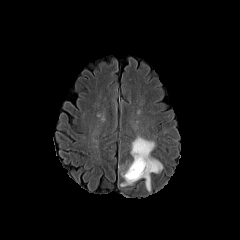
FLAIR MR.
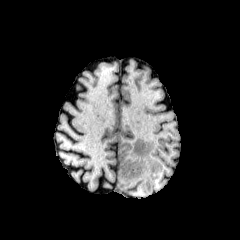
T1-weighted MR of the same slice.
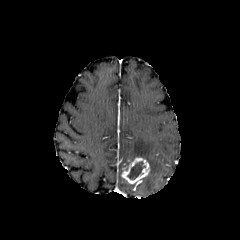
Post-contrast T1-weighted MR image.
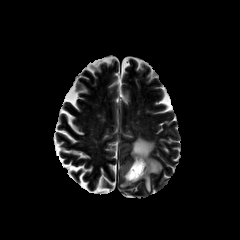
T2-weighted MR.
240x240 px
Non-enhancing tumor core — 127,161,143,180.
Edema — 145,176,151,192; 130,136,162,173.
Enhancing tumor — 121,157,150,184.